FLAIR MR.
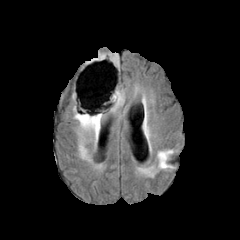
T1-weighted magnetic resonance.
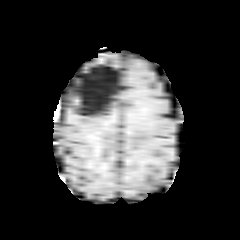
Post-contrast T1-weighted MR image.
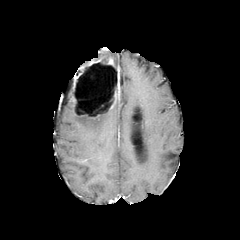
T2-weighted MR image.
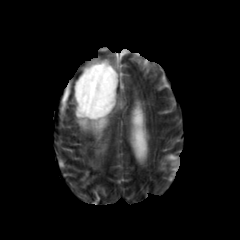
Head.
The enhancing tumor is bounded by <box>113,83,120,103</box>. 6 edema regions are located at <box>140,93,147,107</box>, <box>72,80,127,145</box>, <box>143,114,151,137</box>, <box>158,150,173,169</box>, <box>78,143,91,161</box>, <box>108,54,120,66</box>. 2 non-enhancing tumor core regions appear at <box>76,86,118,116</box>, <box>117,74,122,98</box>.